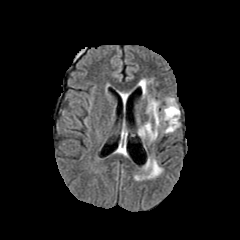
FLAIR MRI.
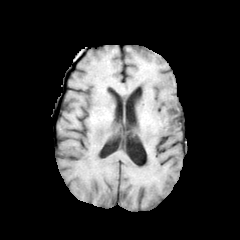
T1-weighted MRI.
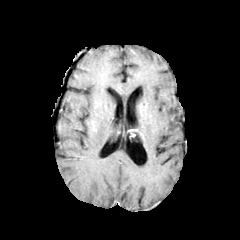
Post-contrast T1-weighted MRI.
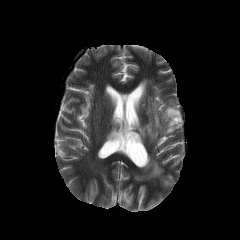
Same slice, T2-weighted MR.
240x240 px.
Edema: bounding box {"x1": 146, "y1": 160, "x2": 162, "y2": 177}, {"x1": 140, "y1": 95, "x2": 180, "y2": 140}, {"x1": 139, "y1": 80, "x2": 147, "y2": 98}.